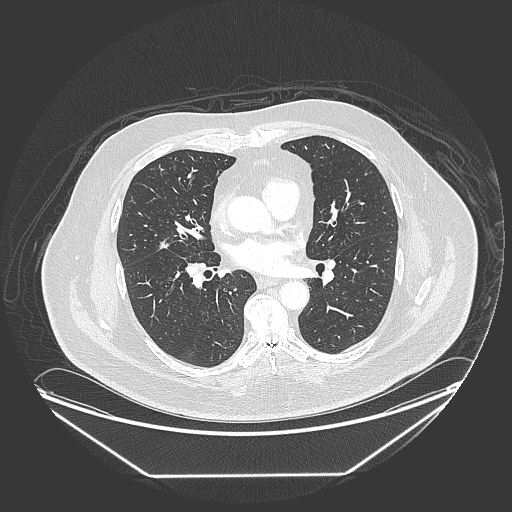 CT; 512x512

<segmentation>
  <lung_tumor>(left=156, top=241, right=169, bottom=251)</lung_tumor>
</segmentation>